Image size 512x512; CT slice 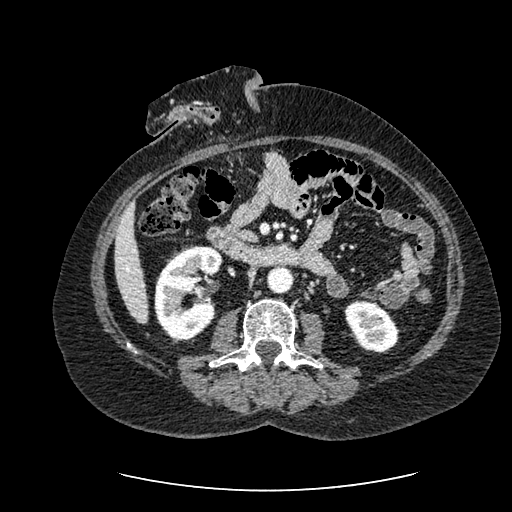 Liver = [116, 202, 147, 323].
Kidney = [155, 247, 221, 339], [345, 302, 397, 351].